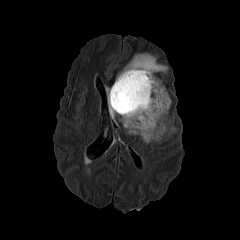
FLAIR MRI.
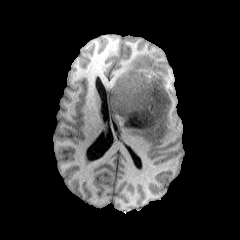
T1-weighted magnetic resonance.
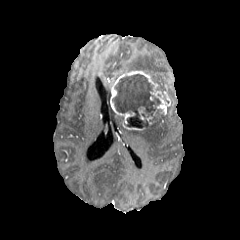
Same slice, post-contrast T1-weighted MR.
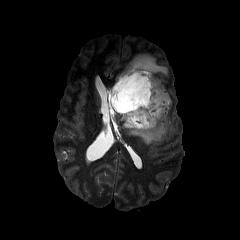
T2-weighted magnetic resonance.
Head
3 edema regions are located at (105,86,115,118), (116,53,167,79), (126,111,171,145). The non-enhancing tumor core is bounded by (112,73,163,129). The enhancing tumor is at (110,70,170,130).